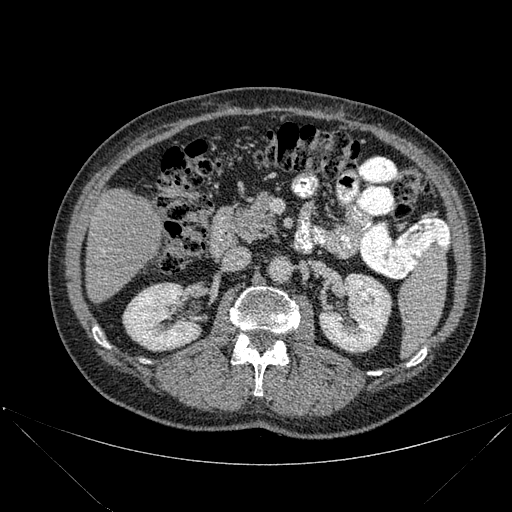
Abdomen; CT image

Liver: rect(86, 188, 160, 302).
Kidney: rect(320, 274, 391, 351); rect(123, 283, 200, 350).
Bone: rect(230, 286, 300, 335); rect(231, 333, 288, 395); rect(407, 348, 426, 366); rect(93, 327, 108, 347).